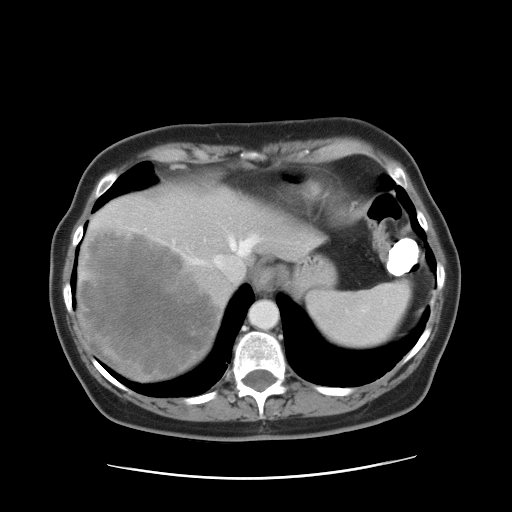

CT image; Liver
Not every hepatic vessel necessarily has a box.
{"liver_tumor": ["bbox=[79, 227, 221, 377]"], "hepatic_vessel": ["bbox=[190, 258, 206, 264]", "bbox=[209, 235, 259, 280]"]}